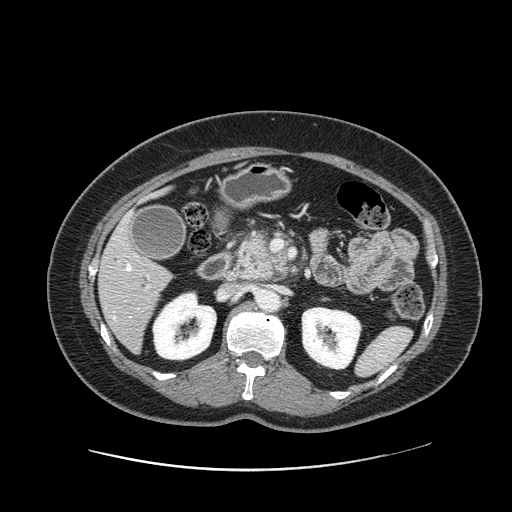

CT slice, 512x512
Pancreatic tumor at 239, 243, 268, 273.
Pancreas at 237, 234, 287, 279.